512x512 px, CT 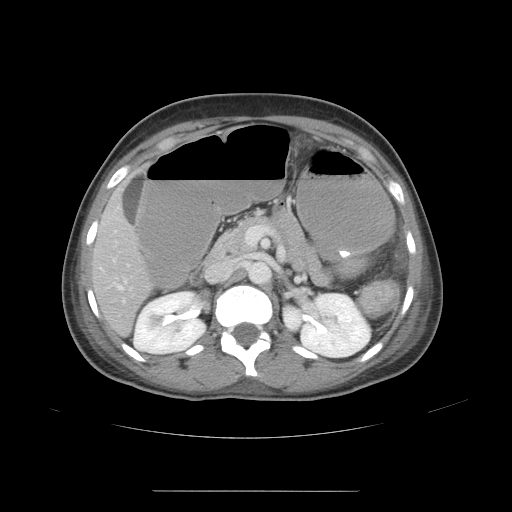 Segmented structures:
- colon tumor: [359,283,394,312]